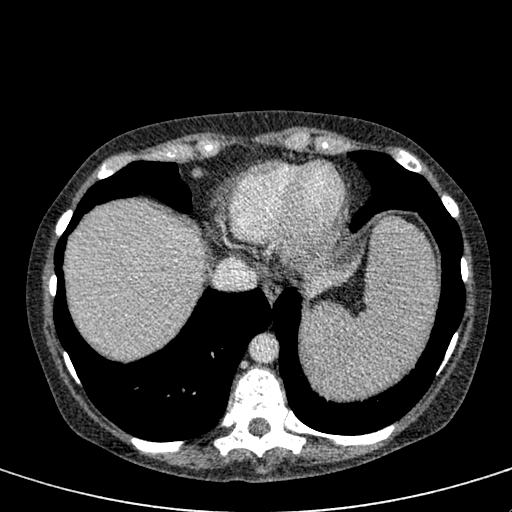

Computed tomography, Liver

Liver at 65,202,206,357; 306,256,358,297.